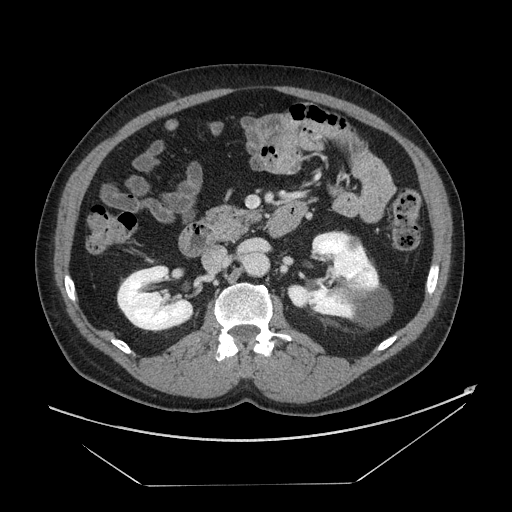
CT slice

The pancreas is at (x1=207, y1=206, x2=261, y2=240).